Brain; Slice 60 of 155
FLAIR MR image.
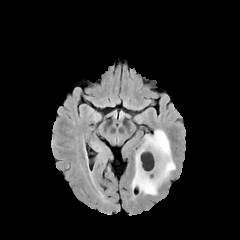
T1-weighted MRI.
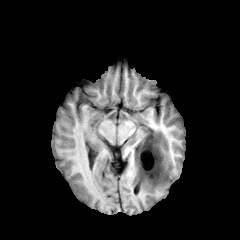
Post-contrast T1-weighted MR.
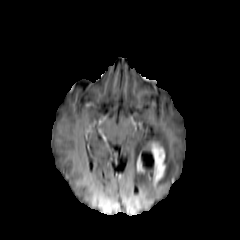
T2-weighted MRI.
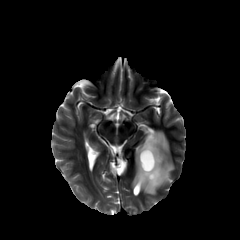
Segmented structures:
- edema: 132,129,175,195
- non-enhancing tumor core: 138,167,153,177; 143,144,154,166
- enhancing tumor: 151,143,165,185; 137,154,144,171